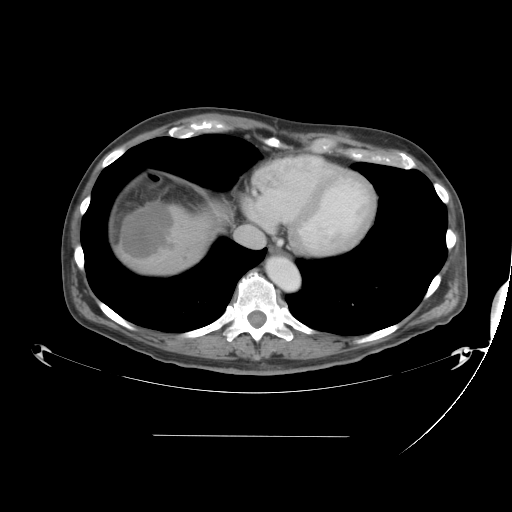 Liver, CT image, Image size 512x512
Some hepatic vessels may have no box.
Findings:
* liver tumor: x1=121 y1=204 x2=172 y2=258